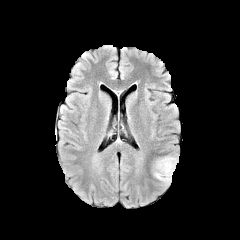
FLAIR magnetic resonance.
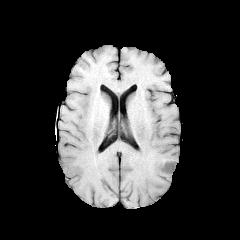
T1-weighted MR.
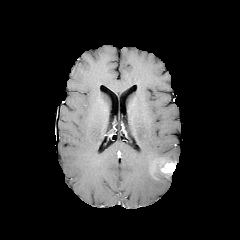
Post-contrast T1-weighted magnetic resonance.
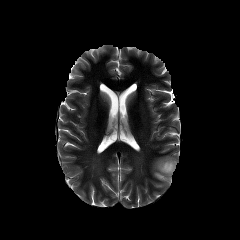
T2-weighted MR of the same slice.
Brain
<segmentation>
  <edema><bbox>154, 156, 178, 184</bbox></edema>
  <enhancing_tumor><bbox>160, 162, 176, 174</bbox></enhancing_tumor>
</segmentation>